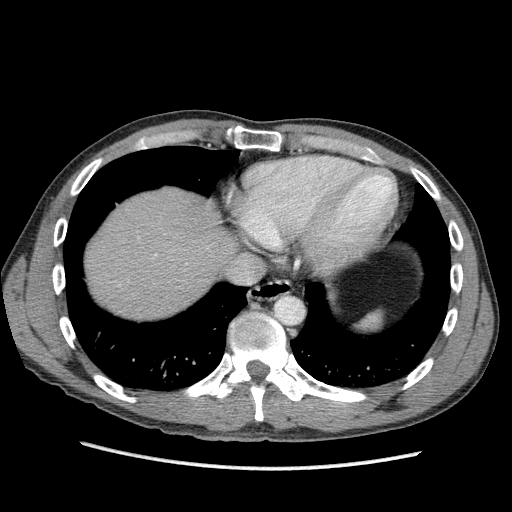

CT scan slice.
The liver lies within bbox(84, 187, 245, 320).